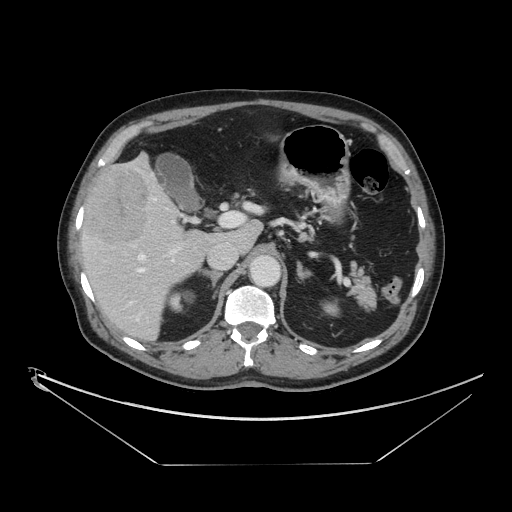
CT | 512x512 px
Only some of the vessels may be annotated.
liver tumor: [85,165,148,244] | hepatic vessel: [138,254,145,259], [136,317,138,320], [171,246,180,253], [139,313,141,314], [138,268,144,271], [130,301,132,304], [151,174,152,175], [172,259,174,261], [152,197,155,200]